240x240; Field of view 240 mm wide, 1.00 mm slice spacing; Brain
FLAIR magnetic resonance.
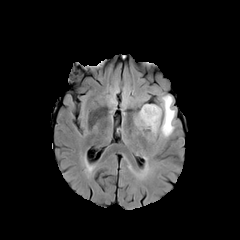
T1-weighted MRI.
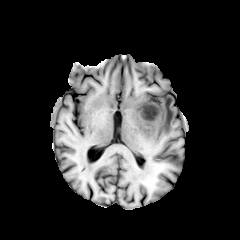
Post-contrast T1-weighted MRI.
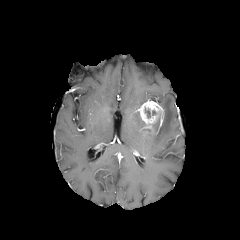
T2-weighted MR.
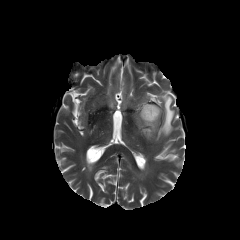
Enhancing tumor — {"x1": 139, "y1": 104, "x2": 162, "y2": 128}.
Edema — {"x1": 151, "y1": 113, "x2": 161, "y2": 132}, {"x1": 160, "y1": 95, "x2": 174, "y2": 136}.